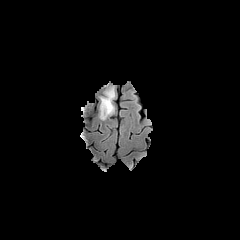
FLAIR MR.
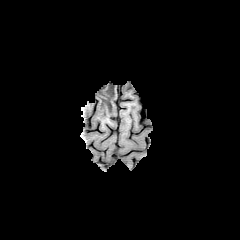
T1-weighted magnetic resonance.
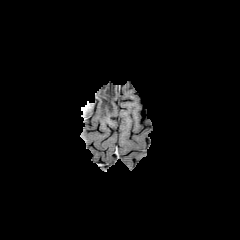
Same slice, post-contrast T1-weighted MR image.
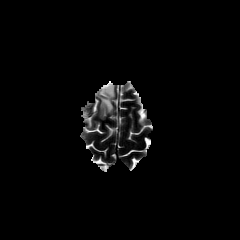
T2-weighted MRI.
Head.
{
  "non-enhancing_tumor_core": [
    "105 104 115 115",
    "98 86 113 109"
  ],
  "edema": [
    "98 104 107 119",
    "108 86 115 109"
  ]
}